Field of view 350 mm wide, 2.50 mm slice spacing, CT slice
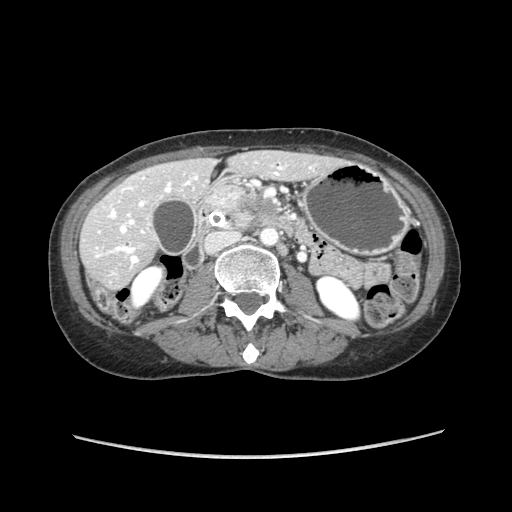 Pancreas: bounding box 207 185 279 230.
Pancreatic tumor: bounding box 233 197 274 226.